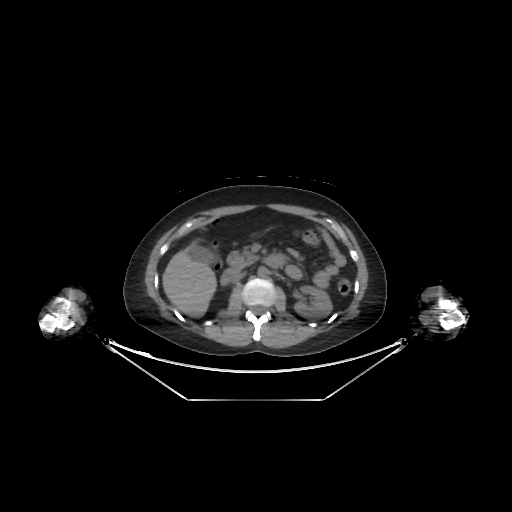 512x512, Liver, CT scan slice
Liver: bounding box 162, 246, 216, 316.
Kidney: bounding box 292, 285, 332, 319.